Head, Slice 57/155
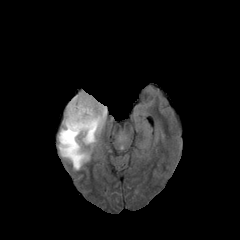
FLAIR magnetic resonance.
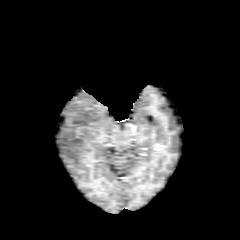
Same slice, T1-weighted MR.
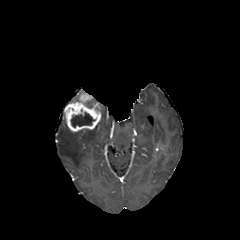
Post-contrast T1-weighted MR image.
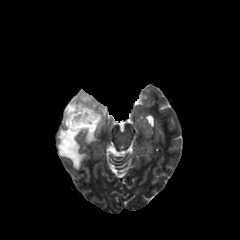
T2-weighted MRI.
enhancing_tumor:
  - (64,91,102,132)
non-enhancing_tumor_core:
  - (70,113,95,127)
edema:
  - (57,104,107,169)